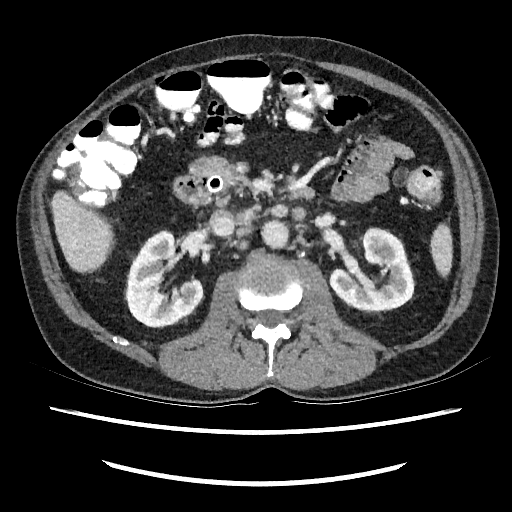
Image size 512x512. CT slice.
Segmented structures:
• kidney: x1=127 y1=232 x2=202 y2=326, x1=330 y1=229 x2=413 y2=309
• liver: x1=52 y1=193 x2=111 y2=270